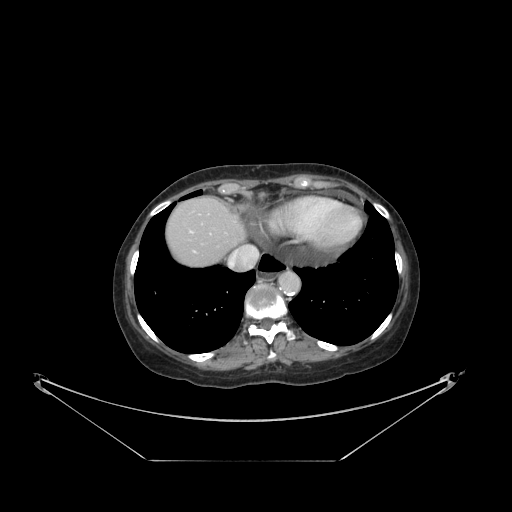

CT scan slice
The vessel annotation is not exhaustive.
hepatic vessel: {"x1": 191, "y1": 231, "x2": 193, "y2": 232}, {"x1": 229, "y1": 245, "x2": 258, "y2": 267}